CT scan slice.
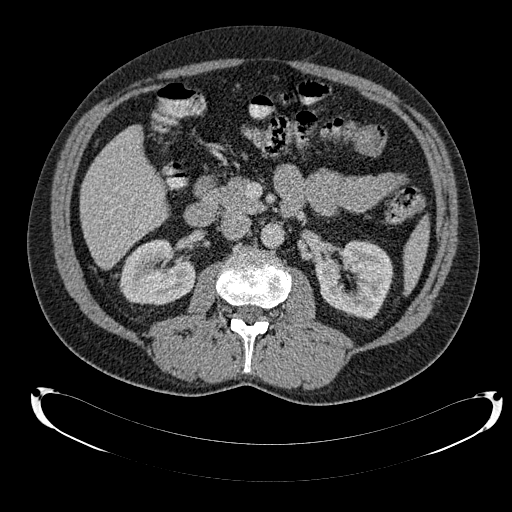 The liver is located at bbox=[79, 125, 166, 268]. 2 kidney regions appear at bbox=[120, 240, 195, 304]; bbox=[316, 241, 392, 318].